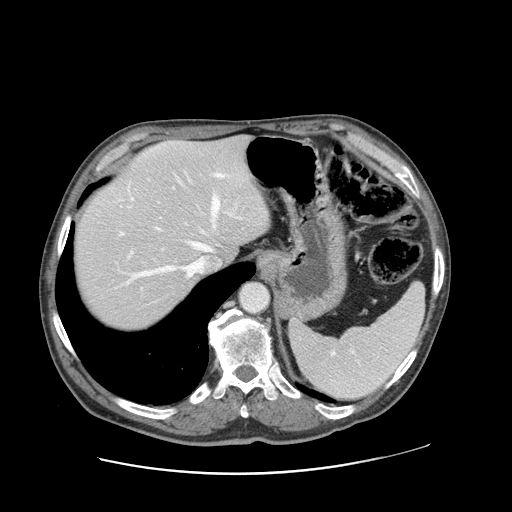

Abdomen. Computed tomography. 512x512 px.
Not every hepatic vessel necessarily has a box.
13 hepatic vessel regions are located at [130,251,132,255], [228,213,230,214], [215,173,223,176], [212,197,219,216], [119,232,123,235], [187,266,193,275], [156,227,160,229], [130,271,153,280], [158,266,175,271], [131,197,133,200], [191,242,211,251], [201,230,203,231], [213,224,215,226].